Computed tomography; Image size 512x512; Abdomen
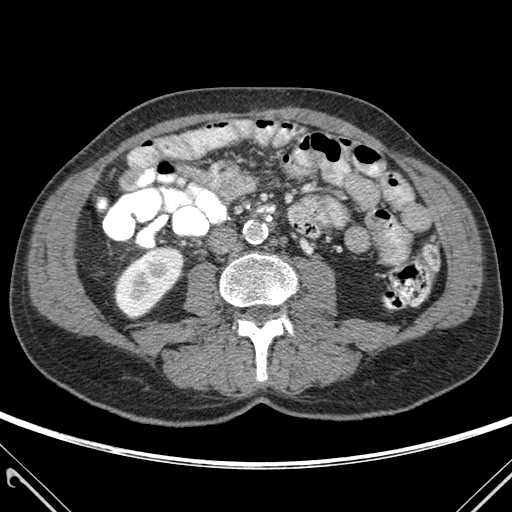

Kidney: bounding box <bbox>116, 249, 182, 316</bbox>.
Bone: bounding box <bbox>220, 254, 296, 306</bbox>, <bbox>238, 315, 292, 380</bbox>.